Thorax; 512x512; CT image 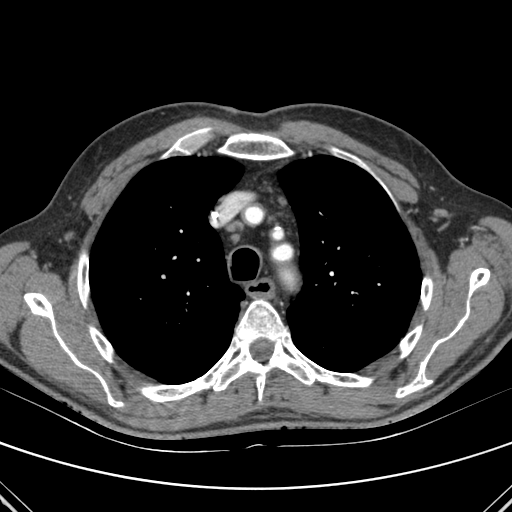
Annotated regions:
* bone: <bbox>468, 268, 489, 297</bbox>, <bbox>334, 148, 368, 170</bbox>, <bbox>77, 253, 89, 307</bbox>, <bbox>139, 299, 373, 402</bbox>, <bbox>400, 325, 422, 357</bbox>, <bbox>218, 133, 293, 159</bbox>, <bbox>395, 300, 469, 397</bbox>, <bbox>421, 277, 432, 309</bbox>, <bbox>89, 326, 112, 362</bbox>, <bbox>24, 293, 123, 406</bbox>, <bbox>162, 128, 210, 157</bbox>
* lung: <bbox>89, 156, 244, 384</bbox>, <bbox>278, 155, 421, 372</bbox>